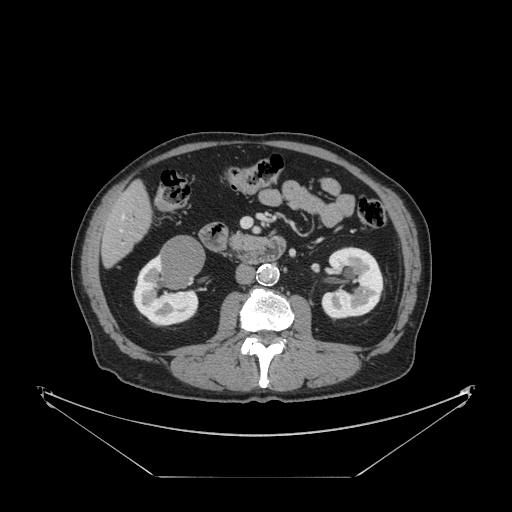 CT scan slice, Liver, Image size 512x512
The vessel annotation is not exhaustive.
Hepatic vessel at (left=122, top=215, right=123, bottom=219), (left=120, top=230, right=121, bottom=231).